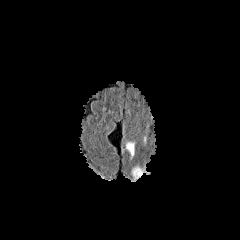
FLAIR MR image.
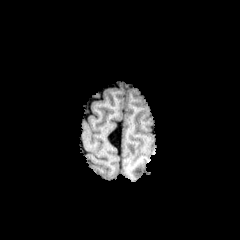
T1-weighted MRI.
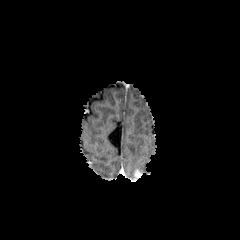
Post-contrast T1-weighted magnetic resonance of the same slice.
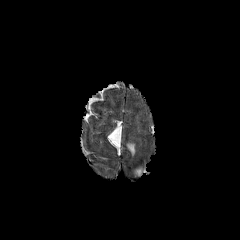
T2-weighted MR image.
Image size 240x240
Annotated regions:
- edema: <bbox>132, 166, 150, 174</bbox>, <bbox>126, 142, 135, 156</bbox>